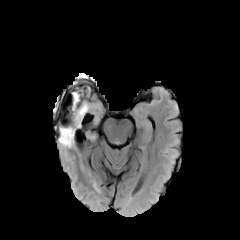
FLAIR MRI.
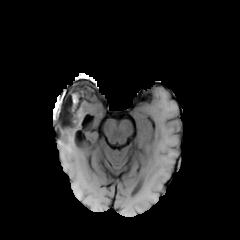
T1-weighted MRI of the same slice.
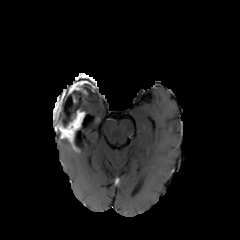
Post-contrast T1-weighted MR.
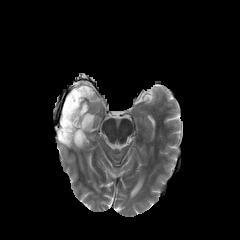
T2-weighted magnetic resonance.
enhancing tumor: [x1=56, y1=110, x2=84, y2=141] | non-enhancing tumor core: [x1=56, y1=95, x2=76, y2=126] | edema: [x1=72, y1=92, x2=88, y2=112], [x1=59, y1=138, x2=71, y2=149]